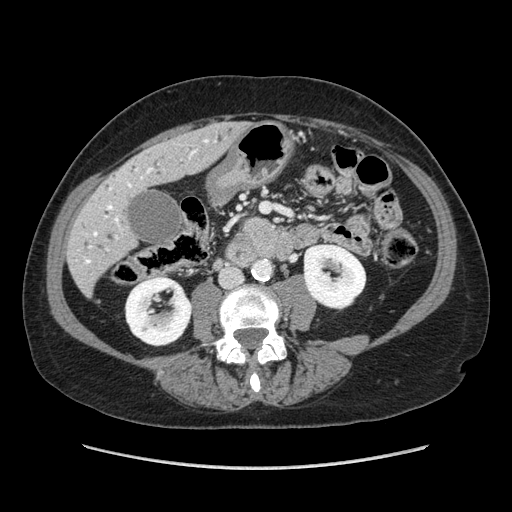

CT
Pancreatic tumor: bounding box region(236, 232, 254, 248).
Pancreas: bounding box region(233, 215, 276, 256).